FLAIR MR image.
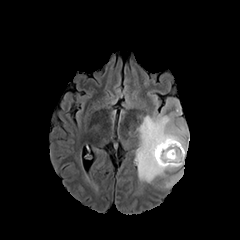
T1-weighted MRI.
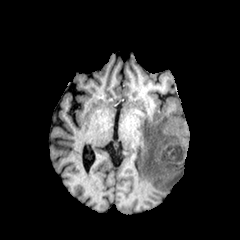
Post-contrast T1-weighted MR image.
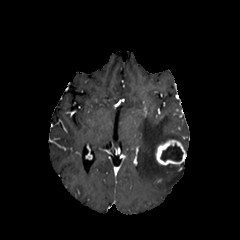
T2-weighted magnetic resonance.
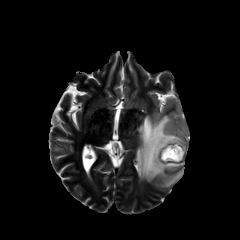
Head
The edema is located at (137, 115, 189, 186). The enhancing tumor is located at (155, 140, 186, 164). The non-enhancing tumor core is bounded by (160, 143, 183, 161).